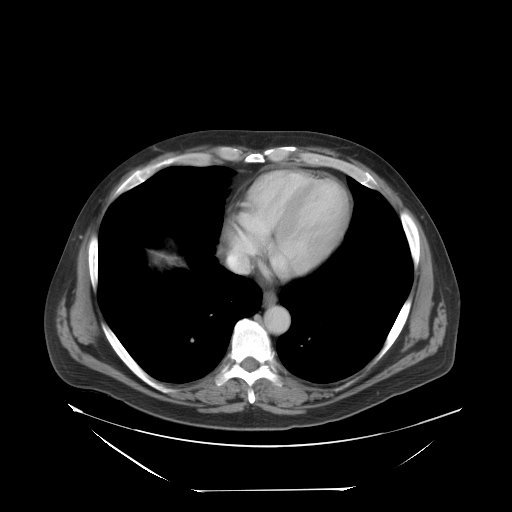
CT slice | Abdomen
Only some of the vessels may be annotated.
Hepatic vessel — region(227, 229, 260, 272).